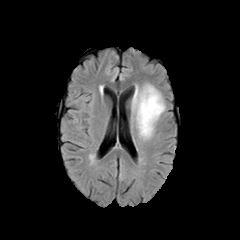
FLAIR MR image.
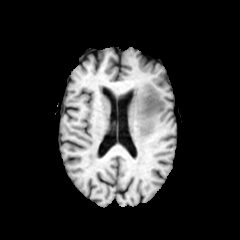
T1-weighted MR image of the same slice.
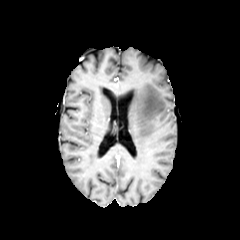
Same slice, post-contrast T1-weighted MR.
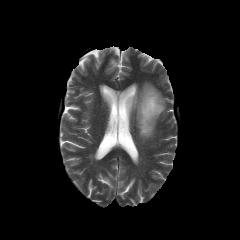
T2-weighted MR image of the same slice.
Head.
<segmentation>
  <edema><bbox>132, 84, 165, 138</bbox></edema>
</segmentation>